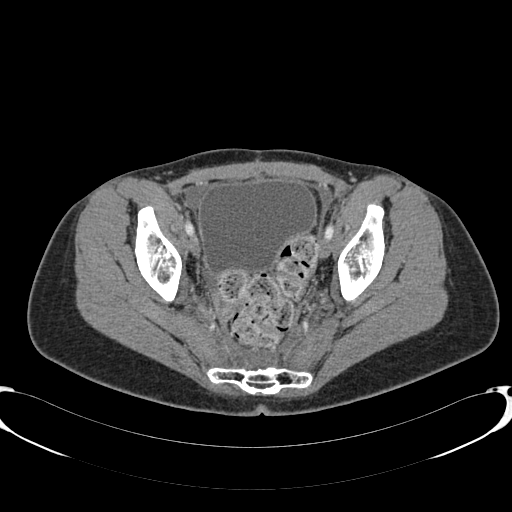

CT image
urinary_bladder:
  - <box>201,181,314,272</box>